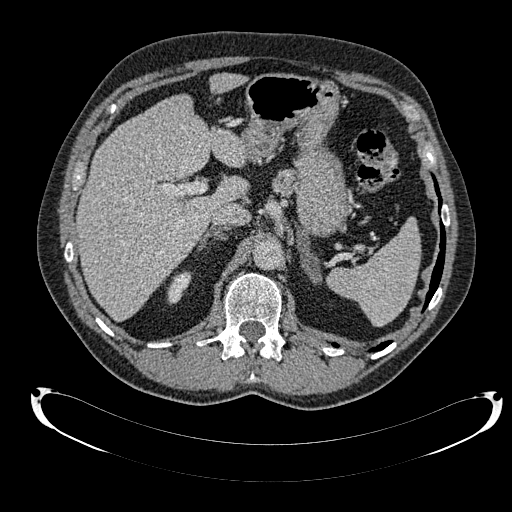
Liver | CT image
kidney: x1=168 y1=272 x2=190 y2=301 | liver: x1=210 y1=73 x2=246 y2=92, x1=78 y1=96 x2=247 y2=320